Slice 89 of 148 | CT image | Image size 512x512 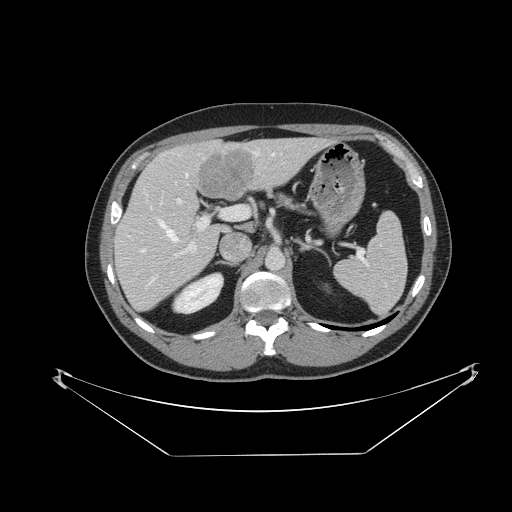
The spleen is located at box=[334, 212, 406, 313].